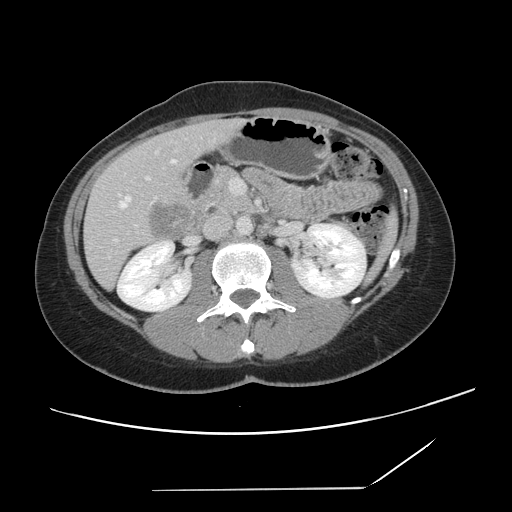
CT scan slice
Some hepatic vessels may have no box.
Hepatic vessel = l=155, t=151, r=158, b=153; l=146, t=177, r=149, b=179; l=119, t=196, r=129, b=207; l=171, t=160, r=175, b=162; l=114, t=239, r=117, b=240; l=211, t=139, r=214, b=140.
Liver tumor = l=151, t=202, r=191, b=238.